FLAIR magnetic resonance.
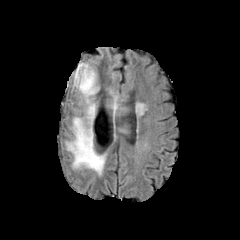
T1-weighted MR image.
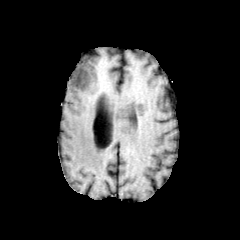
Post-contrast T1-weighted magnetic resonance.
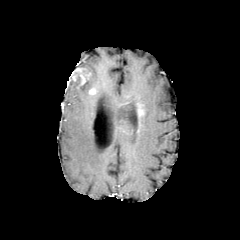
T2-weighted MR image.
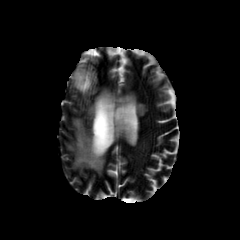
240x240
Non-enhancing tumor core: <box>75,73,80,88</box>.
Enhancing tumor: <box>75,68,85,85</box>.
Edema: <box>65,62,105,175</box>, <box>108,94,125,116</box>.